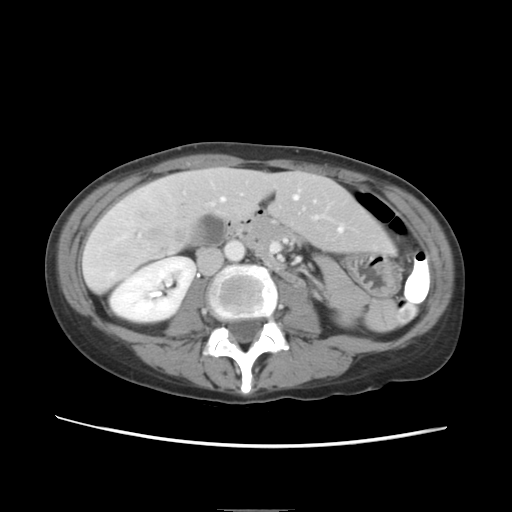

CT slice
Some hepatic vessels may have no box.
The liver tumor lies within l=140, t=203, r=196, b=255. 8 hepatic vessel regions are bounded by l=99, t=248, r=101, b=250; l=271, t=243, r=278, b=251; l=114, t=234, r=127, b=242; l=294, t=194, r=298, b=199; l=338, t=227, r=342, b=230; l=109, t=271, r=114, b=276; l=221, t=197, r=224, b=200; l=315, t=216, r=316, b=217.